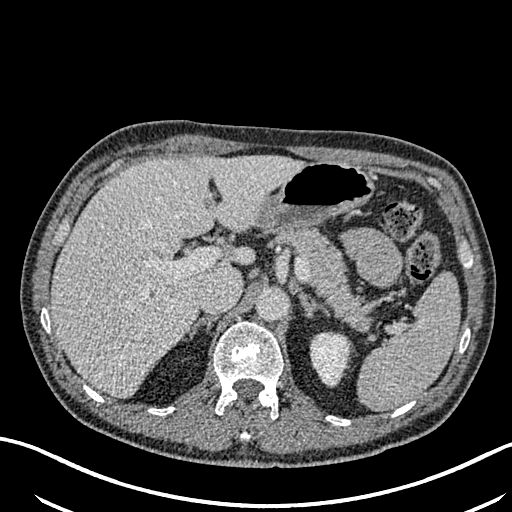

Computed tomography.
Segmented structures:
- kidney: 311, 334, 348, 384
- liver lesion: 203, 197, 215, 209; 149, 288, 156, 302
- liver: 52, 155, 304, 396